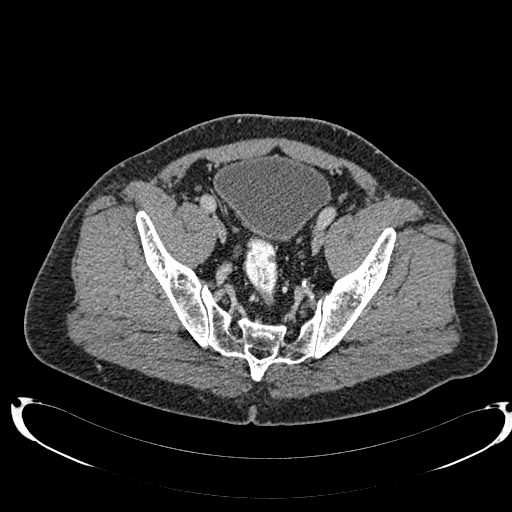

CT slice, Pelvis

{
  "urinary_bladder": [
    "rect(216, 154, 331, 242)"
  ]
}